FLAIR MR image.
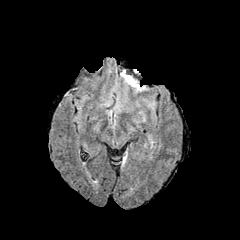
T1-weighted MRI.
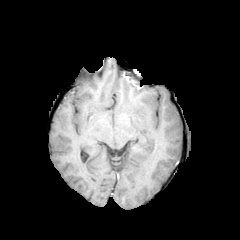
Post-contrast T1-weighted MRI.
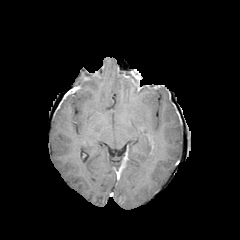
T2-weighted magnetic resonance.
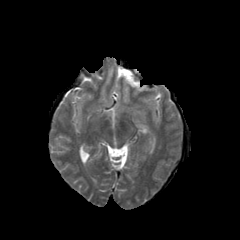
240x240
Edema: bbox=[120, 72, 145, 92].